CT slice

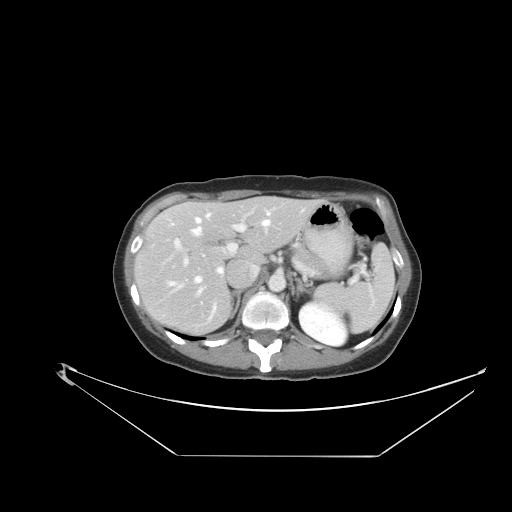 pancreas: [x1=296, y1=248, x2=328, y2=274]